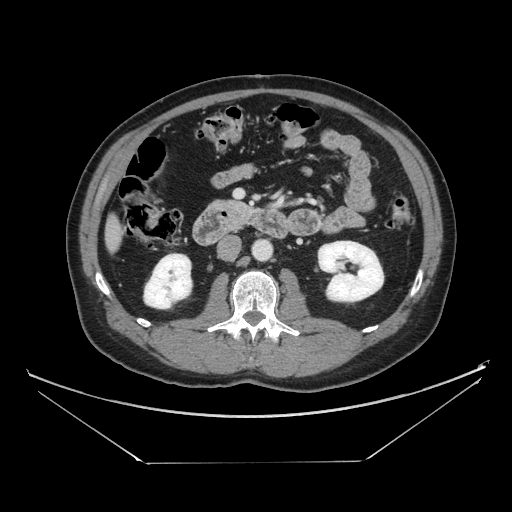
CT scan slice

{
  "pancreatic_tumor": [
    "x1=237 y1=202 x2=247 y2=217"
  ],
  "pancreas": [
    "x1=227 y1=201 x2=252 y2=229"
  ]
}